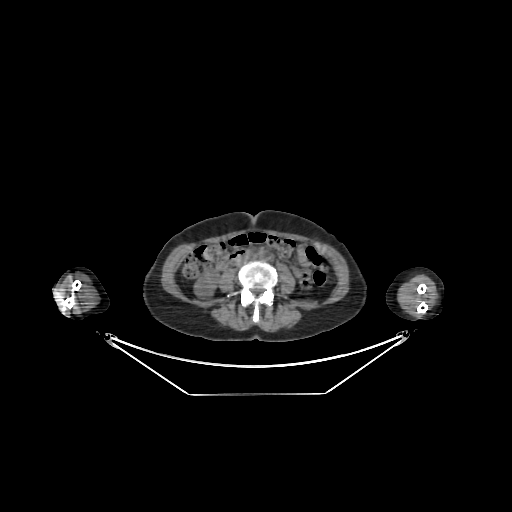 Abdomen; CT; Image size 512x512
kidney:
  - (194,267,220,297)